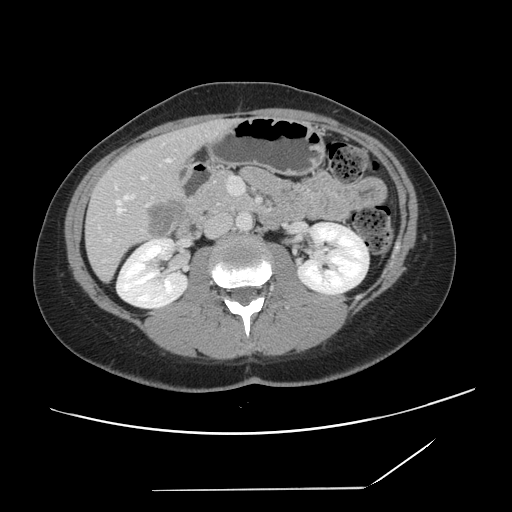 Image size 512x512, Computed tomography
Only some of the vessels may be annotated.
Liver tumor: bounding box [x1=147, y1=201, x2=184, y2=234].
Hepatic vessel: bounding box [x1=124, y1=195, x2=134, y2=199], [x1=117, y1=201, x2=123, y2=212], [x1=146, y1=204, x2=148, y2=206], [x1=98, y1=226, x2=99, y2=228], [x1=115, y1=185, x2=116, y2=188], [x1=107, y1=239, x2=110, y2=241], [x1=166, y1=159, x2=170, y2=162], [x1=142, y1=177, x2=146, y2=178].